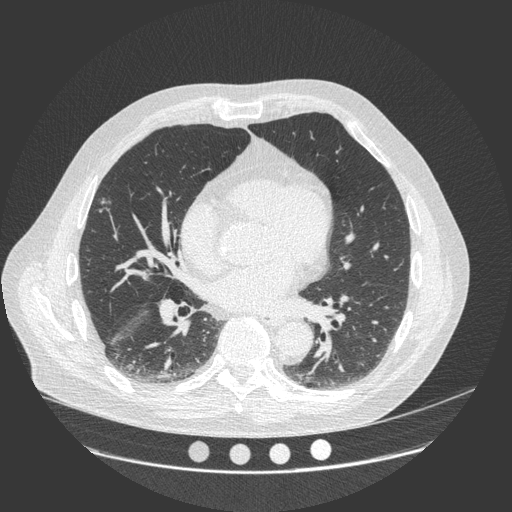 Computed tomography
lung_tumor:
  - 98, 197, 111, 205